Computed tomography; Slice 500/630 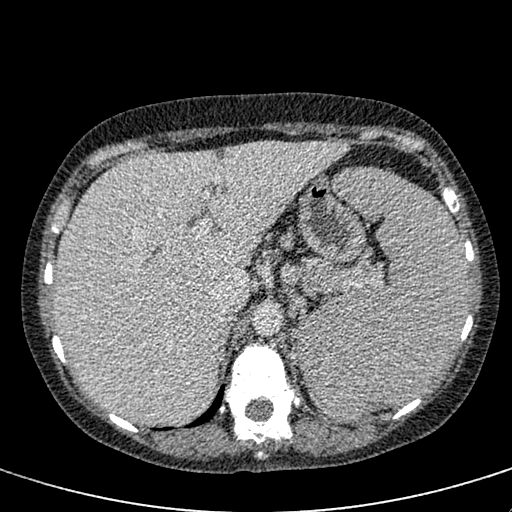 The liver is at bbox(53, 142, 348, 422).